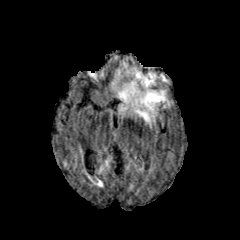
FLAIR magnetic resonance.
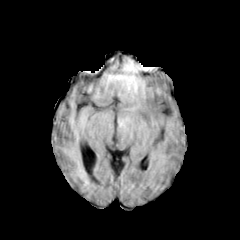
T1-weighted magnetic resonance.
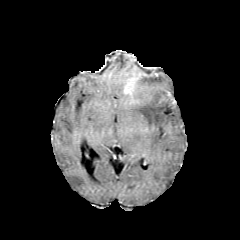
Post-contrast T1-weighted MR.
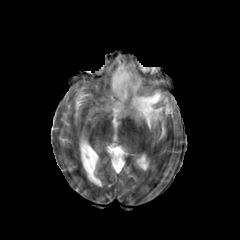
T2-weighted MRI.
Head
Findings:
• edema: 118:71:168:126